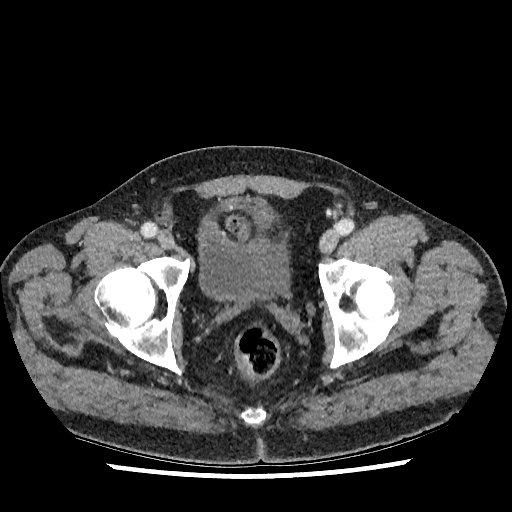

CT scan slice; Pelvis
urinary_bladder:
  - region(198, 199, 289, 309)